FLAIR magnetic resonance.
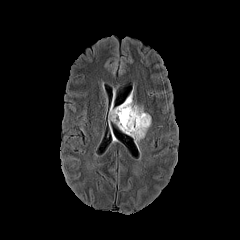
T1-weighted MRI.
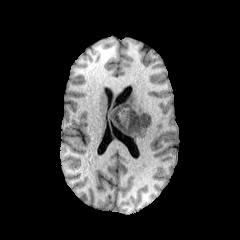
Post-contrast T1-weighted MR.
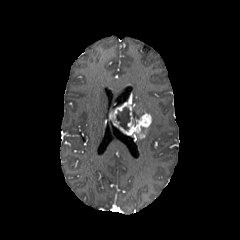
T2-weighted MRI.
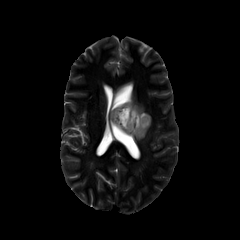
Head
Non-enhancing tumor core at box(115, 99, 144, 130).
Enhancing tumor at box(110, 94, 152, 142).